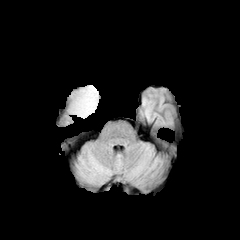
FLAIR MR.
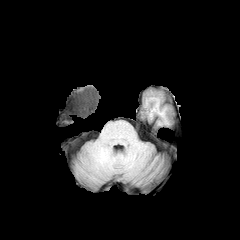
Same slice, T1-weighted MR image.
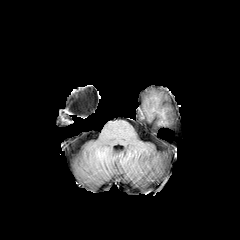
Post-contrast T1-weighted MR.
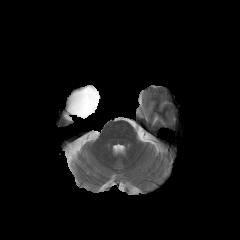
T2-weighted magnetic resonance.
240x240
The non-enhancing tumor core is bounded by box(67, 85, 99, 117).